Computed tomography. Abdomen. 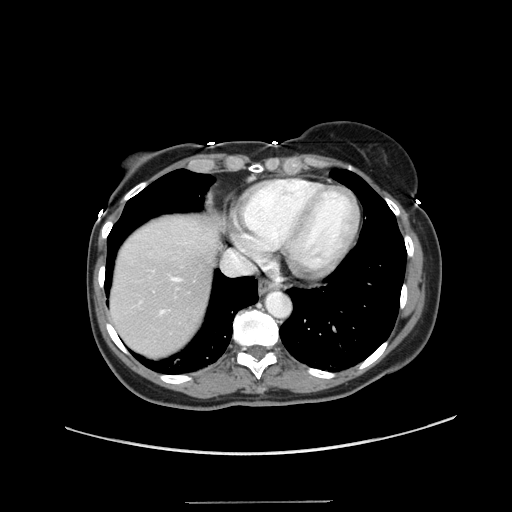

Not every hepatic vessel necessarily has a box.
{
  "hepatic_vessel": [
    "[x1=172, y1=278, x2=178, y2=280]",
    "[x1=223, y1=250, x2=252, y2=274]",
    "[x1=160, y1=310, x2=164, y2=312]"
  ]
}